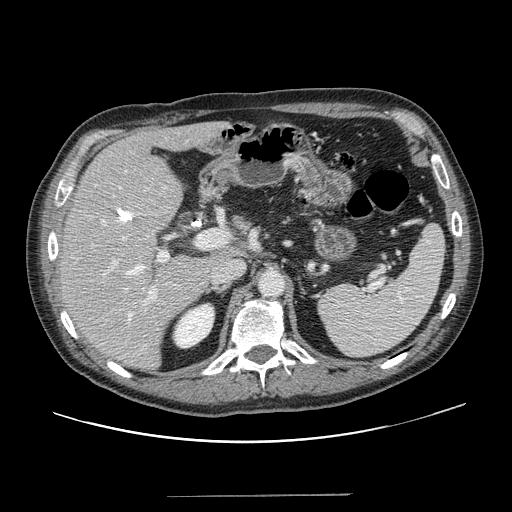 CT slice
The pancreas is bounded by <box>225,212,257,235</box>.